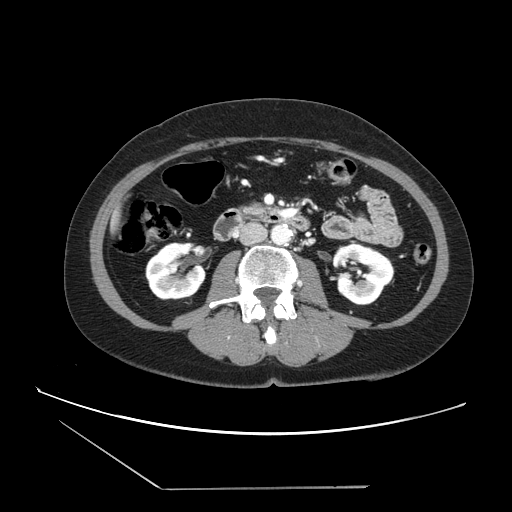
512x512. Computed tomography. The pancreas is at (left=249, top=205, right=265, bottom=214).